Computed tomography, Field of view 404 mm wide, 5.00 mm slice spacing, Slice index 29
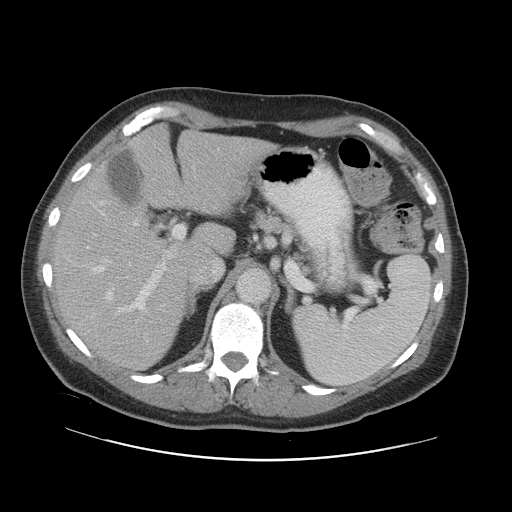 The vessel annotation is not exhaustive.
hepatic_vessel:
  - x1=118 y1=265 x2=161 y2=311
  - x1=163 y1=267 x2=165 y2=269
  - x1=165 y1=250 x2=168 y2=252
  - x1=169 y1=253 x2=170 y2=255
  - x1=133 y1=219 x2=137 y2=225